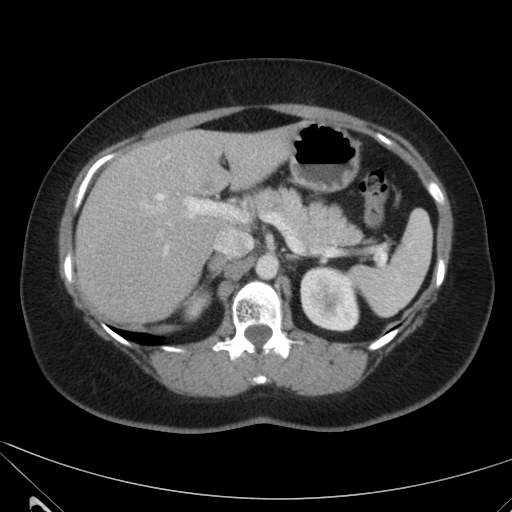 Computed tomography, Abdomen
{"hepatic_lesion": ["<box>200,179,216,190</box>"], "liver": ["<box>73,129,290,322</box>"], "kidney": ["<box>301,269,357,329</box>"]}